Abdomen | CT scan slice | Image width 472 mm
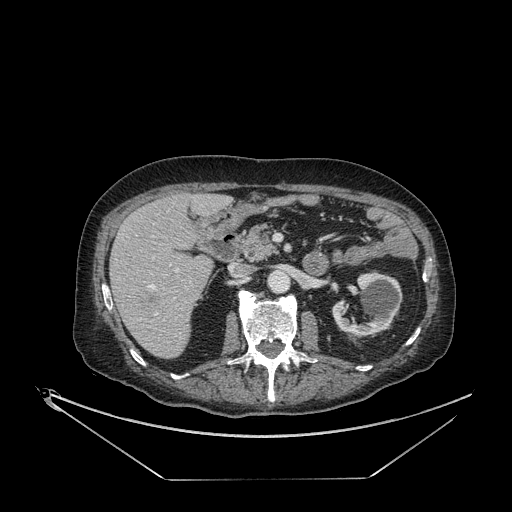

The focal liver lesion is at 145, 293, 158, 306. The liver lies within 110, 193, 232, 359. 2 kidney regions appear at 348, 285, 357, 294; 332, 272, 401, 336.